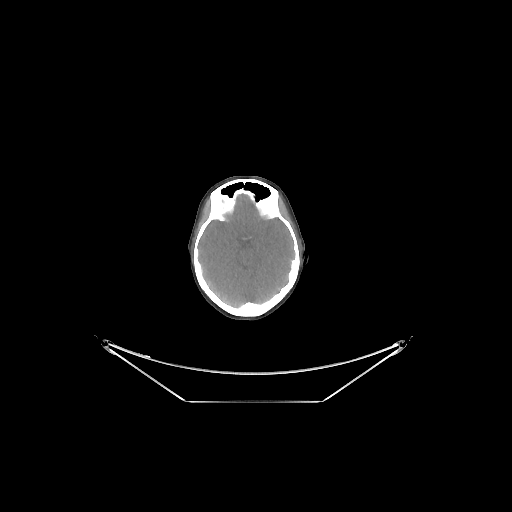
CT slice
The brain is at 197, 193, 295, 307.